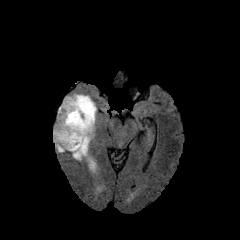
FLAIR MRI.
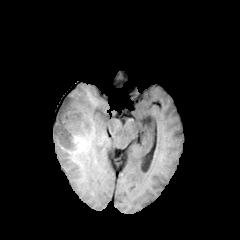
T1-weighted magnetic resonance of the same slice.
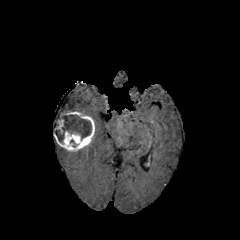
Same slice, post-contrast T1-weighted MRI.
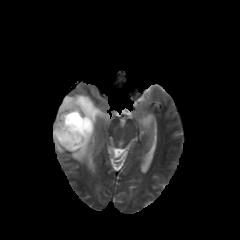
T2-weighted magnetic resonance.
240x240 px
Findings:
* enhancing tumor: left=53, top=111, right=94, bottom=150
* non-enhancing tumor core: left=59, top=100, right=81, bottom=112; left=53, top=114, right=91, bottom=142
* edema: left=53, top=135, right=97, bottom=173; left=60, top=92, right=100, bottom=143